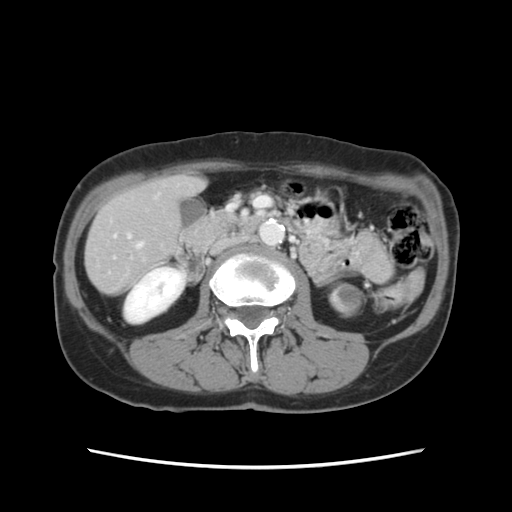 CT image; Abdomen

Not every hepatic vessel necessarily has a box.
2 hepatic vessel regions are bounded by (x1=137, y1=243, x2=141, y2=247), (x1=127, y1=234, x2=129, y2=237).